MR. Medial temporal lobe. Slice 34/43. 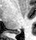

Segmented structures:
* posterior hippocampus: box(11, 30, 20, 34)